Hippocampus; Field of view 37 mm wide, 1.00 mm slice spacing; Slice 24/33; MRI slice 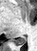
Annotated regions:
- posterior hippocampus: x1=13 y1=36 x2=25 y2=45